Field of view 341 mm wide, 2.50 mm slice spacing. CT.

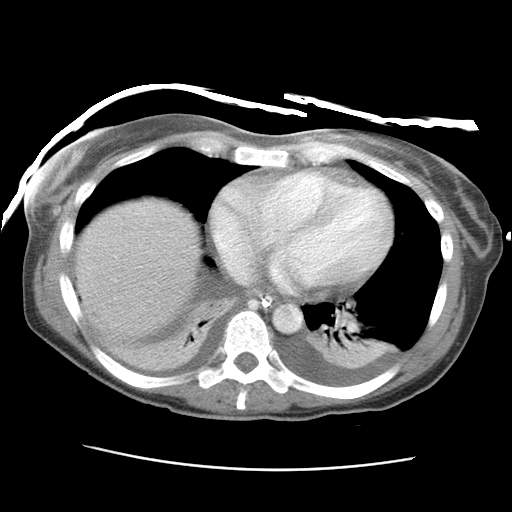 Liver = x1=75, y1=200, x2=199, y2=339.